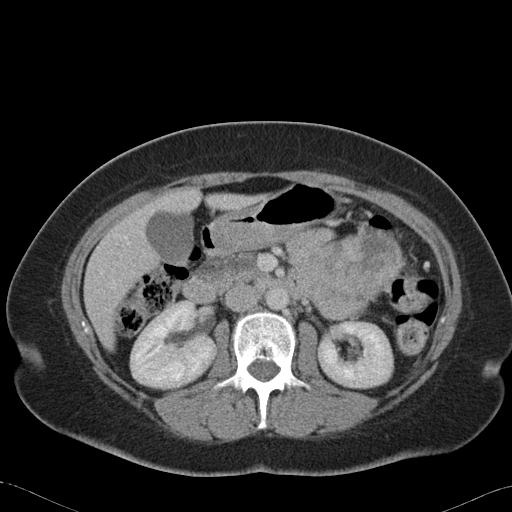
Image size 512x512, Computed tomography, Abdomen
Pancreas at <bbox>198, 254, 258, 291</bbox>, <bbox>381, 267, 400, 290</bbox>.
Pancreatic tumor at <bbox>322, 228, 401, 299</bbox>.